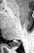

MRI | Hippocampus
posterior_hippocampus:
  - bbox=[12, 43, 20, 46]